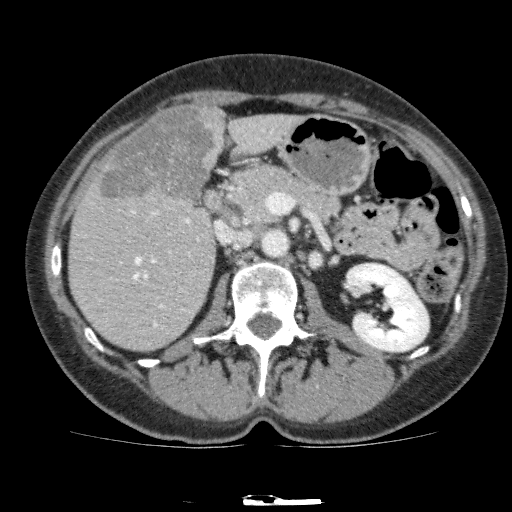
Image size 512x512 | CT image
<segmentation>
  <kidney>(x1=347, y1=264, x2=428, y2=351)</kidney>
  <liver>(x1=203, y1=106, x2=302, y2=169), (x1=67, y1=154, x2=216, y2=351)</liver>
  <liver_lesion>(x1=96, y1=107, x2=218, y2=201)</liver_lesion>
</segmentation>